FLAIR magnetic resonance.
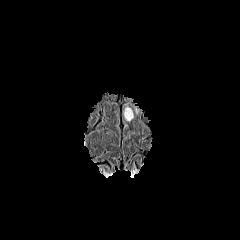
T1-weighted MR.
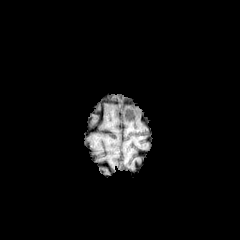
Post-contrast T1-weighted MR.
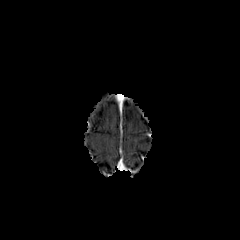
T2-weighted MRI.
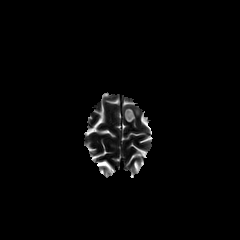
Brain
The edema lies within x1=126 y1=107 x2=134 y2=120.